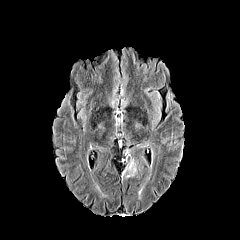
FLAIR magnetic resonance.
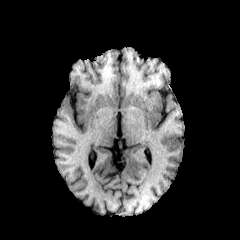
T1-weighted MR.
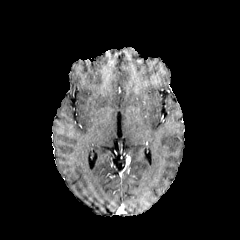
Same slice, post-contrast T1-weighted MRI.
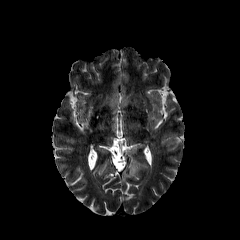
T2-weighted MR image.
Head
The edema is located at [122,157,136,175].